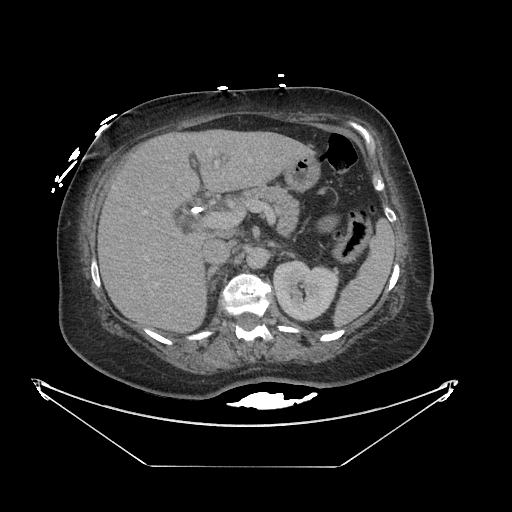
CT slice

- pancreas: rect(246, 188, 299, 236)